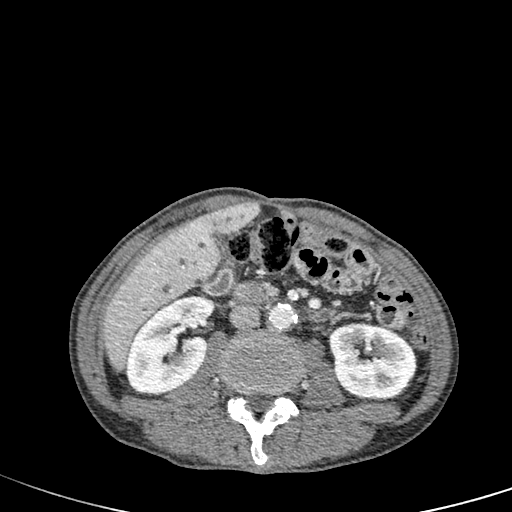

CT

Liver at (left=103, top=211, right=219, bottom=372).
Hepatic lesion at (left=214, top=203, right=258, bottom=234).
Kidney at (left=127, top=297, right=213, bottom=393), (left=330, top=324, right=415, bottom=398).